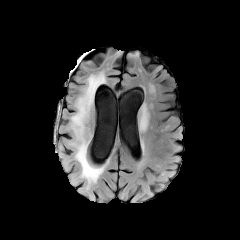
FLAIR MR image.
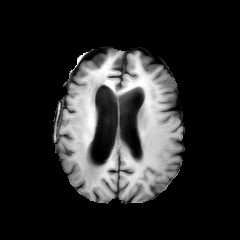
T1-weighted MR image.
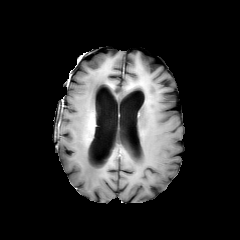
Post-contrast T1-weighted MR image of the same slice.
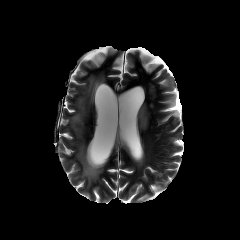
Same slice, T2-weighted magnetic resonance.
<segmentation>
  <edema>region(74, 141, 104, 188); region(72, 74, 105, 125)</edema>
</segmentation>